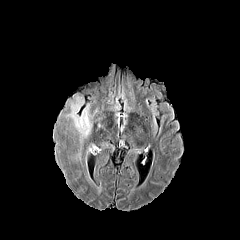
FLAIR magnetic resonance.
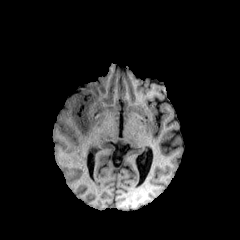
T1-weighted MRI.
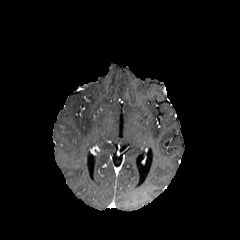
Post-contrast T1-weighted magnetic resonance.
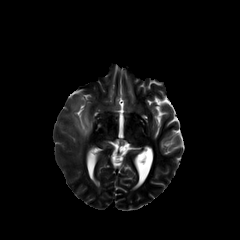
T2-weighted MR image.
Edema at box(72, 100, 91, 135).